CT image. Slice 26 of 60. 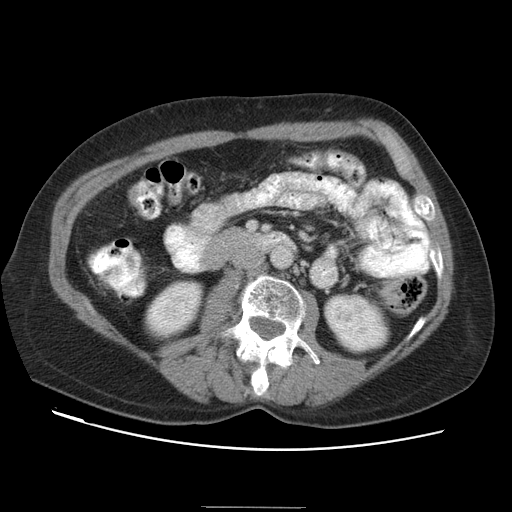

{
  "pancreas": [
    "199:227:254:271"
  ]
}